Slice index 78
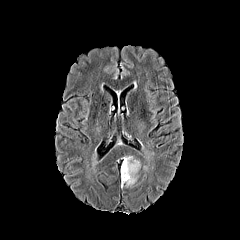
FLAIR MR image.
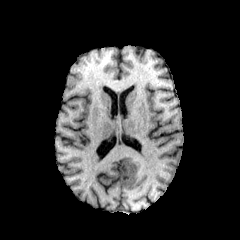
Same slice, T1-weighted MR.
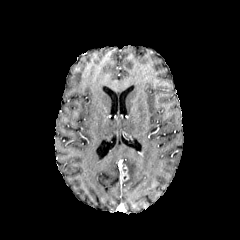
Post-contrast T1-weighted MR image of the same slice.
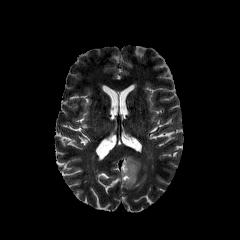
T2-weighted magnetic resonance.
Findings:
* edema: [121, 156, 140, 187]
* enhancing tumor: [120, 164, 128, 183]